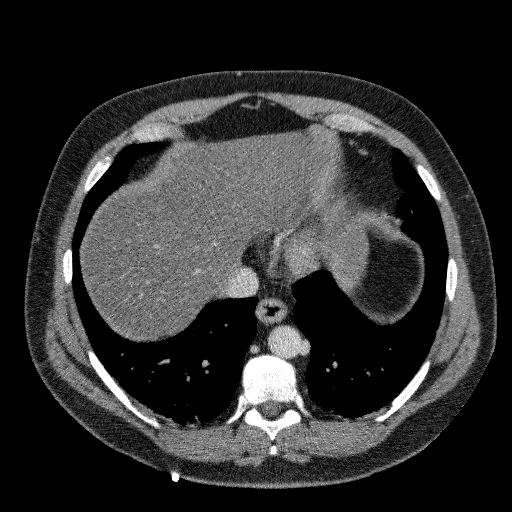

Abdomen; Computed tomography
Liver = bbox=[80, 133, 312, 340].